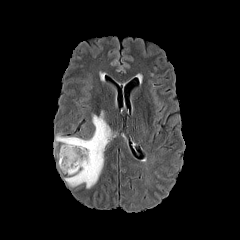
FLAIR MR image.
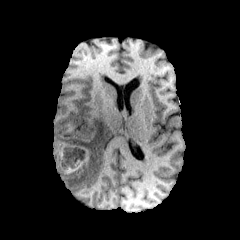
Same slice, T1-weighted MR image.
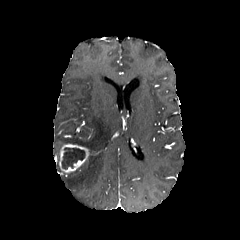
Same slice, post-contrast T1-weighted MR.
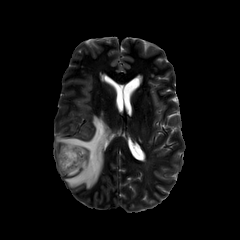
T2-weighted MR of the same slice.
240x240
The edema is at <bbox>54, 111, 111, 188</bbox>. 2 non-enhancing tumor core regions are located at <bbox>56, 151, 63, 173</bbox>, <bbox>61, 147, 85, 169</bbox>. The enhancing tumor is located at <bbox>59, 143, 89, 173</bbox>.